Computed tomography | Field of view 415x415 mm | Liver 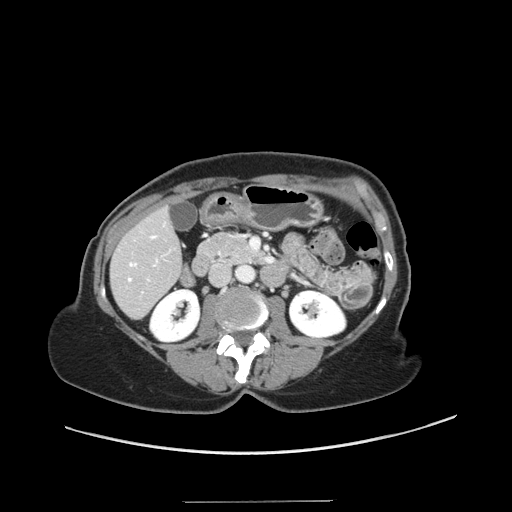
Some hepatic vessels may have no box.
5 hepatic vessel regions are bounded by bbox=[129, 278, 130, 280]; bbox=[154, 258, 157, 264]; bbox=[163, 223, 165, 225]; bbox=[152, 236, 155, 237]; bbox=[130, 262, 136, 265].